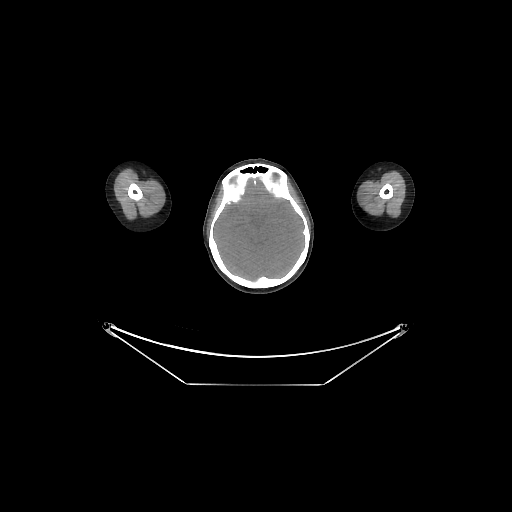

Brain | CT scan slice
Brain at region(213, 179, 304, 280).